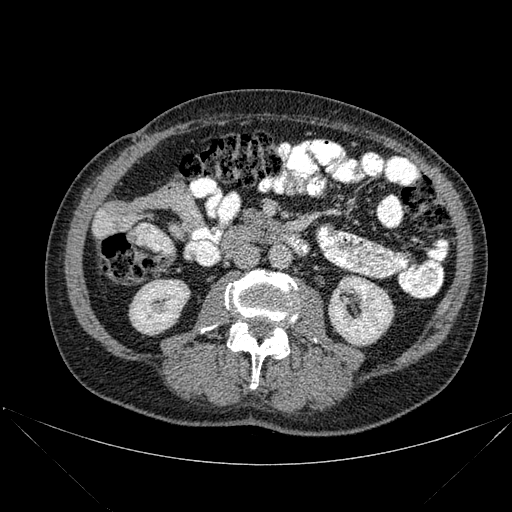

CT slice | Abdomen
{
  "bone": [
    "bbox=[225, 270, 297, 388]"
  ],
  "kidney": [
    "bbox=[129, 280, 189, 334]",
    "bbox=[329, 276, 393, 344]"
  ]
}